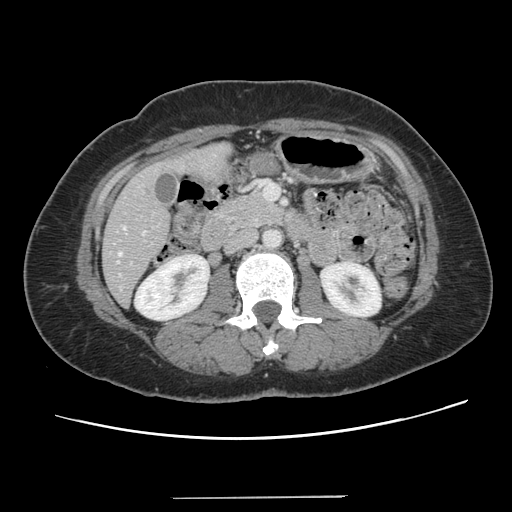 Liver, CT, 512x512
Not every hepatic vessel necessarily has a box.
Hepatic vessel: bounding box bbox=[118, 252, 121, 255]; bbox=[117, 261, 118, 263]; bbox=[124, 227, 125, 229]; bbox=[119, 274, 120, 275]; bbox=[142, 230, 145, 234].